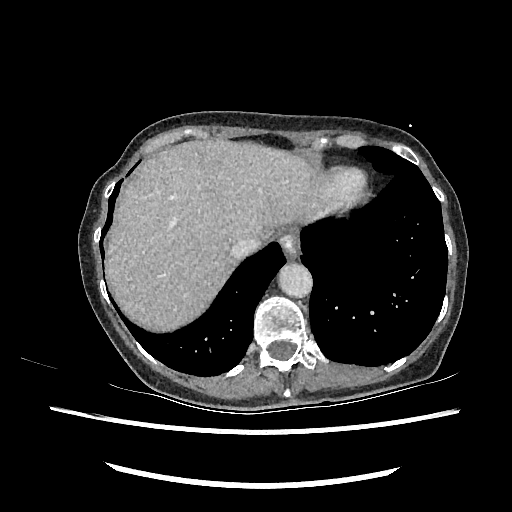

CT
The liver is located at x1=108 y1=140 x2=323 y2=329.